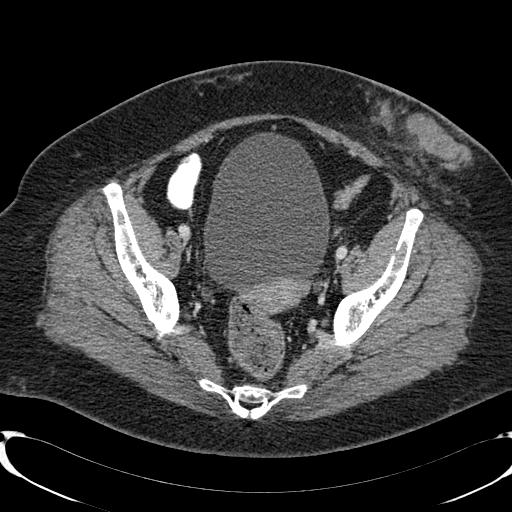
Pelvis; CT scan slice
{
  "urinary_bladder": [
    "(204, 133, 329, 290)"
  ]
}